Slice 33 of 47 | CT slice

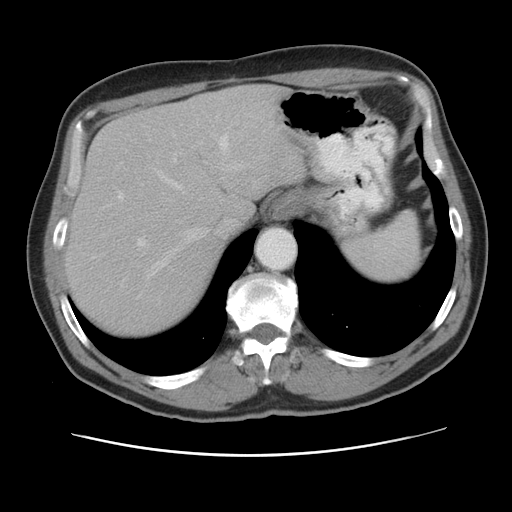
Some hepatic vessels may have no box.
Hepatic vessel: box(118, 191, 123, 198); box(199, 198, 201, 200); box(121, 162, 122, 164); box(157, 171, 181, 189); box(137, 237, 144, 244).